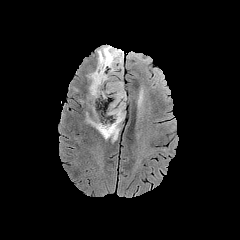
FLAIR MRI.
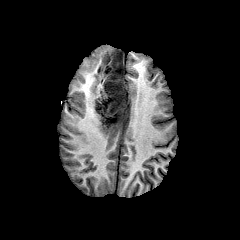
Same slice, T1-weighted MRI.
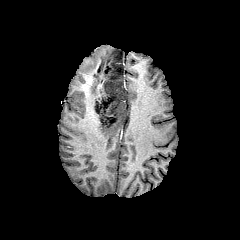
Post-contrast T1-weighted MR.
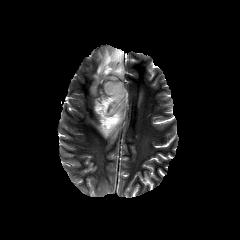
T2-weighted MR image.
Head
3 edema regions are bounded by bbox=[89, 106, 125, 141]; bbox=[89, 71, 124, 103]; bbox=[96, 46, 115, 63]. 2 non-enhancing tumor core regions are located at bbox=[98, 50, 121, 75]; bbox=[95, 84, 125, 128].